Field of view 380 mm wide, 2.50 mm slice spacing. Abdomen. Image size 512x512. Slice index 14. Computed tomography. 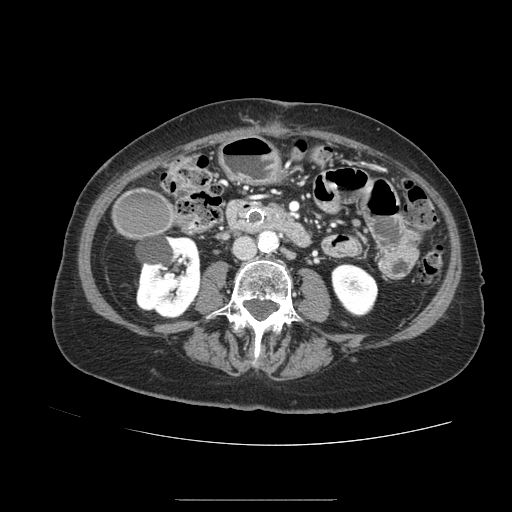 The pancreas lies within [272,205,286,215].